Head. Image size 240x240. Slice 119 of 155. Image width 240 mm.
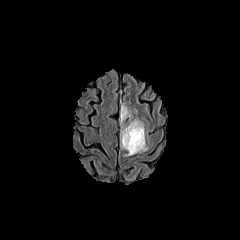
FLAIR MRI.
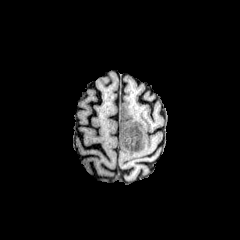
Same slice, T1-weighted MR image.
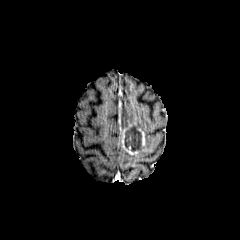
Post-contrast T1-weighted MR of the same slice.
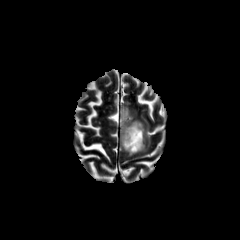
T2-weighted magnetic resonance.
2 enhancing tumor regions are located at rect(121, 124, 138, 155); rect(136, 126, 146, 151). The non-enhancing tumor core appears at rect(124, 125, 142, 152). 2 edema regions are located at rect(120, 102, 129, 120); rect(129, 119, 144, 128).